FLAIR MR image.
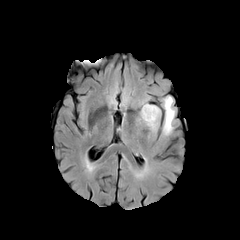
T1-weighted MR.
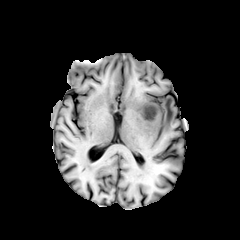
Post-contrast T1-weighted MRI.
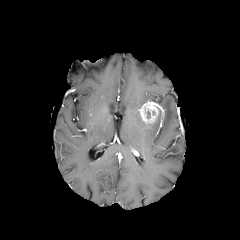
T2-weighted magnetic resonance.
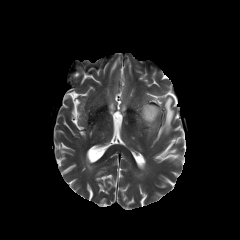
240x240
2 edema regions are bounded by 147 107 160 129, 162 96 174 134. The enhancing tumor is at 140 103 158 123.